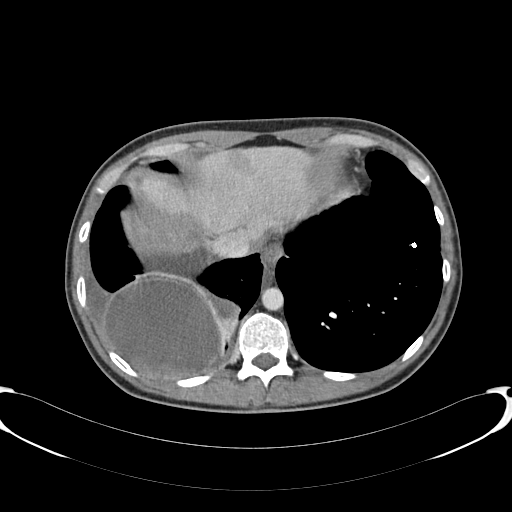
CT slice.

<segmentation>
  <liver>141,148,324,238</liver>
  <hepatic_lesion>230,151,249,172</hepatic_lesion>
</segmentation>